Field of view 387x387 mm, CT image, Slice 549 of 846

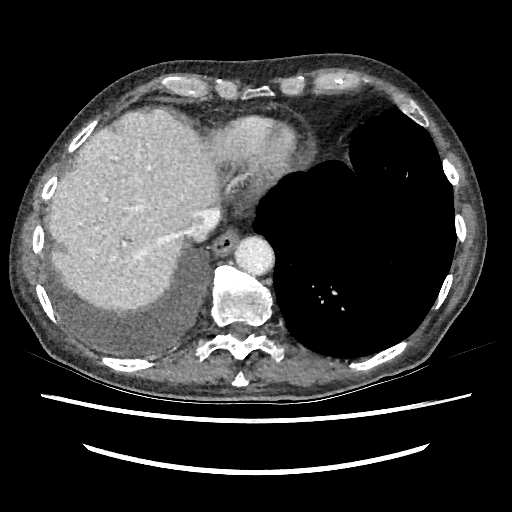
Liver = 48 111 242 309.